Image size 240x240. Brain. Slice 71/155.
FLAIR MR image.
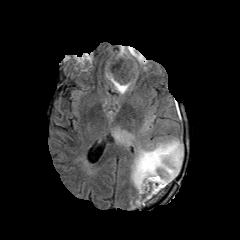
T1-weighted MRI.
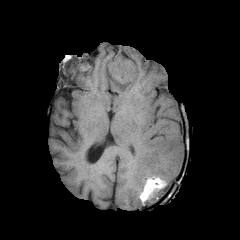
Post-contrast T1-weighted MR.
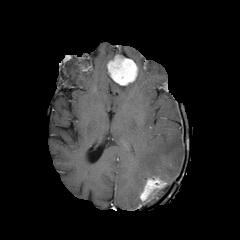
T2-weighted MRI.
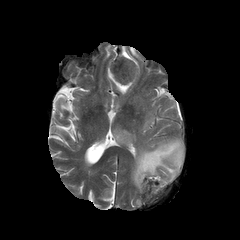
Segmented structures:
- non-enhancing tumor core: [109,57,133,80]
- edema: [106,72,137,94], [117,46,145,65], [131,138,183,193]
- enhancing tumor: [109,55,137,85], [140,178,166,201]